CT image. Image size 512x512. Abdomen.
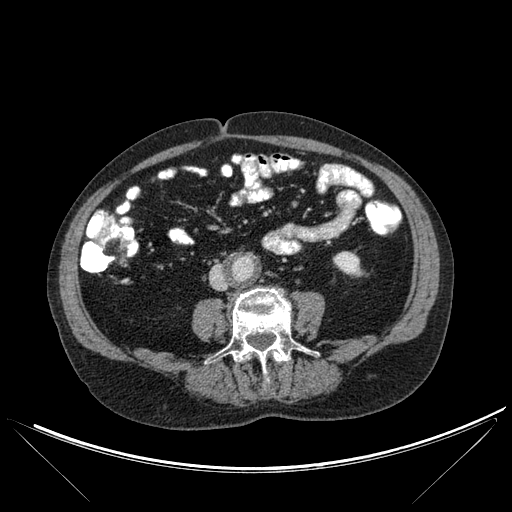
Kidney — (333, 252, 360, 275).
Bone — (221, 288, 305, 391).